Slice 86/155. Brain.
FLAIR MR.
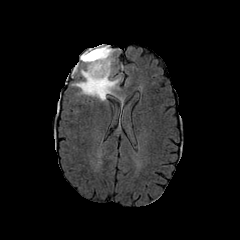
T1-weighted MRI.
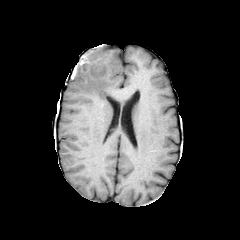
Post-contrast T1-weighted MRI.
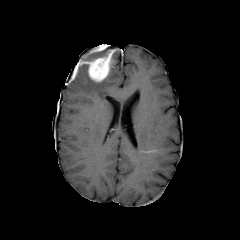
T2-weighted magnetic resonance.
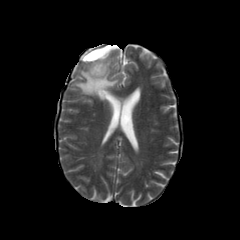
Findings:
- edema: <box>71,66,123,103</box>
- enhancing tumor: <box>74,44,116,82</box>
- non-enhancing tumor core: <box>87,45,122,66</box>, <box>89,78,105,88</box>